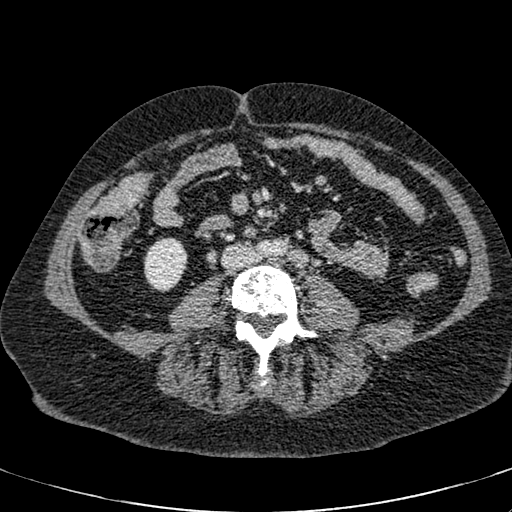 Computed tomography. Abdomen. 512x512.

Kidney at region(145, 238, 186, 290).